Slice 52/155
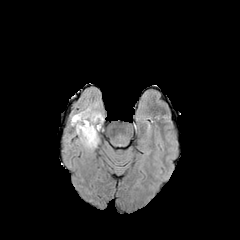
FLAIR MR.
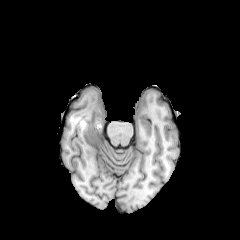
T1-weighted magnetic resonance.
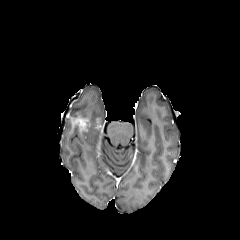
Same slice, post-contrast T1-weighted MR image.
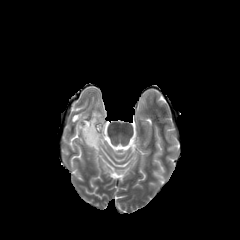
T2-weighted MR image.
edema:
  - rect(69, 100, 103, 150)
enhancing_tumor:
  - rect(72, 117, 90, 131)